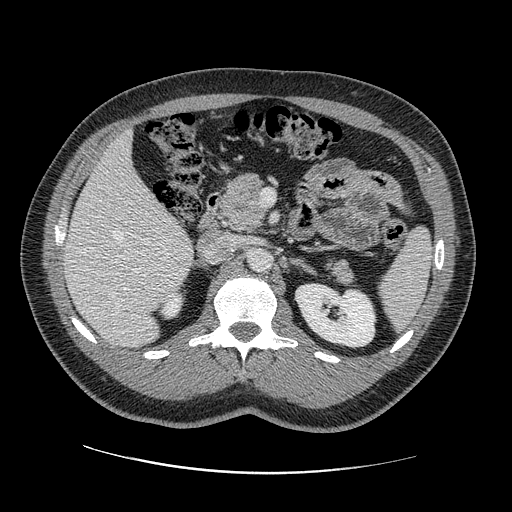
CT image, 512x512

{
  "pancreas": [
    "212:171:266:233",
    "323:256:357:286"
  ]
}